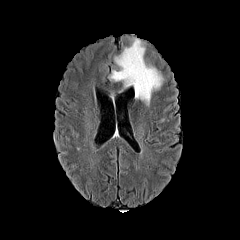
FLAIR MR image.
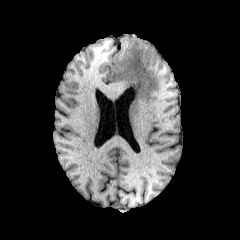
T1-weighted MR image.
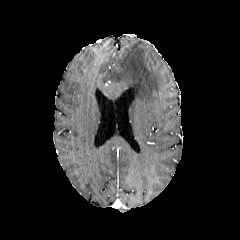
Same slice, post-contrast T1-weighted MR.
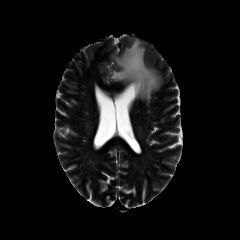
T2-weighted magnetic resonance of the same slice.
240x240 px
The edema is located at 108 39 163 104.